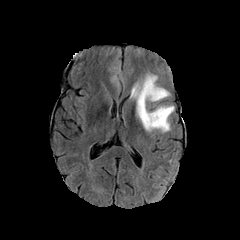
FLAIR magnetic resonance.
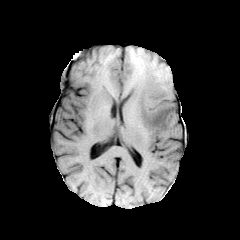
Same slice, T1-weighted MR image.
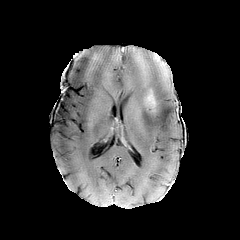
Post-contrast T1-weighted MRI of the same slice.
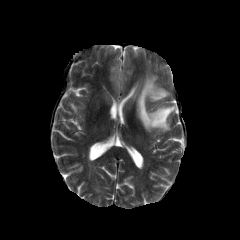
Same slice, T2-weighted MRI.
Brain
The edema is located at box=[129, 73, 175, 132]. The enhancing tumor appears at box=[147, 91, 154, 104].